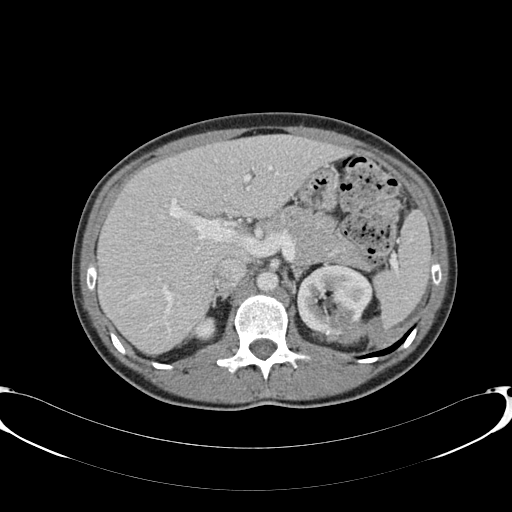

CT scan slice.

liver: box=[97, 135, 352, 354] | kidney: box=[197, 323, 213, 335]; box=[298, 265, 371, 343]